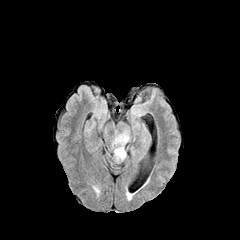
FLAIR magnetic resonance.
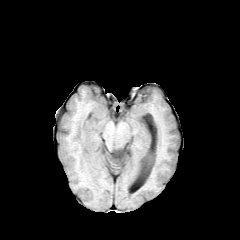
T1-weighted MRI.
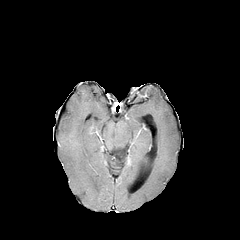
Post-contrast T1-weighted MR image.
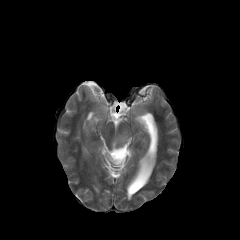
T2-weighted MR.
The edema is located at 111, 131, 135, 163.